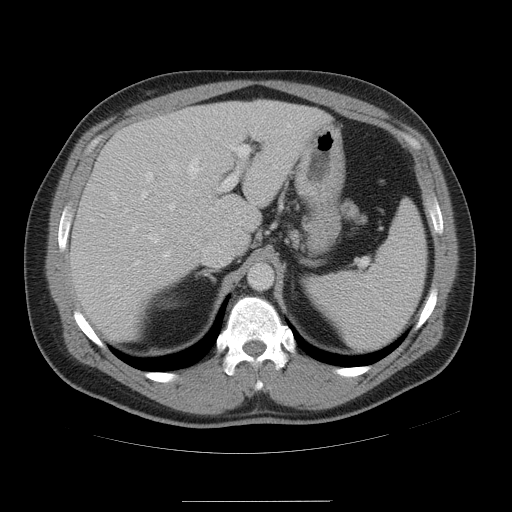 CT
Spleen = box=[303, 202, 425, 349].